FLAIR MR image.
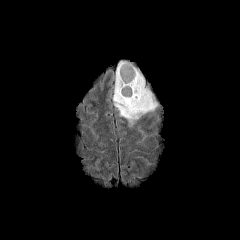
T1-weighted magnetic resonance.
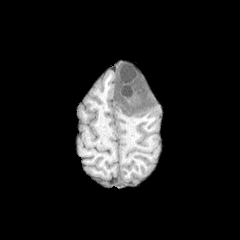
Post-contrast T1-weighted magnetic resonance.
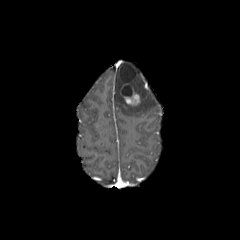
T2-weighted MRI.
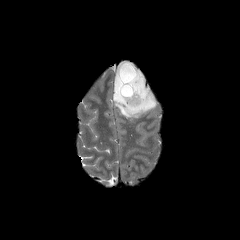
240x240
* non-enhancing tumor core: (x1=119, y1=63, x2=137, y2=88), (x1=122, y1=85, x2=131, y2=95)
* enhancing tumor: (x1=118, y1=82, x2=140, y2=105)
* edema: (x1=115, y1=69, x2=156, y2=124)